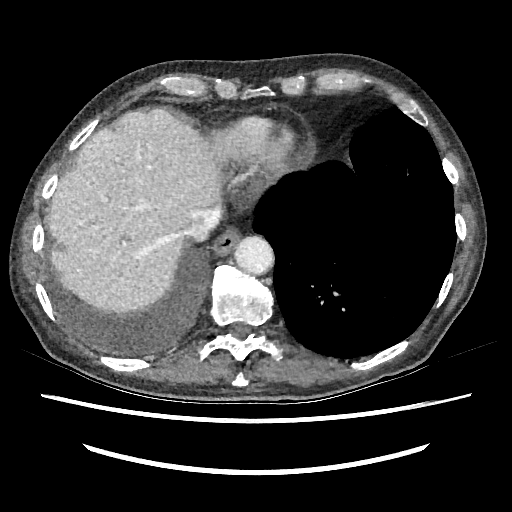
CT image.

Annotated regions:
- liver: 47, 111, 245, 309